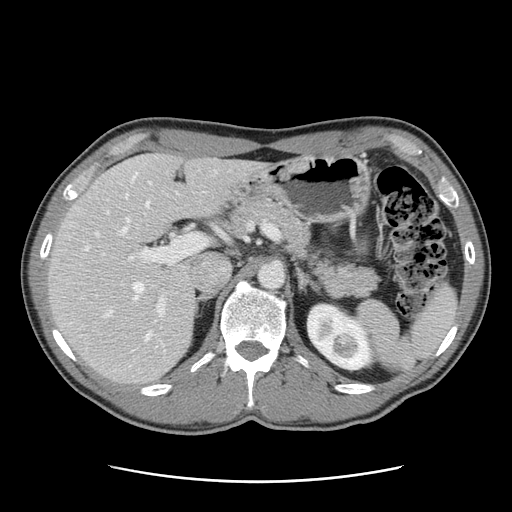

Liver, CT scan slice

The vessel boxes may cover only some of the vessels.
hepatic_vessel:
  - rect(105, 311, 111, 316)
  - rect(148, 182, 150, 183)
  - rect(126, 218, 128, 221)
  - rect(95, 232, 97, 235)
  - rect(145, 332, 150, 339)
  - rect(133, 282, 143, 298)
  - rect(128, 256, 134, 259)
  - rect(84, 246, 88, 249)
  - rect(157, 299, 163, 315)
  - rect(125, 194, 127, 197)
  - rect(120, 227, 126, 234)
  - rect(145, 202, 148, 207)
  - rect(211, 171, 215, 175)
  - rect(106, 211, 108, 213)
  - rect(132, 173, 137, 180)